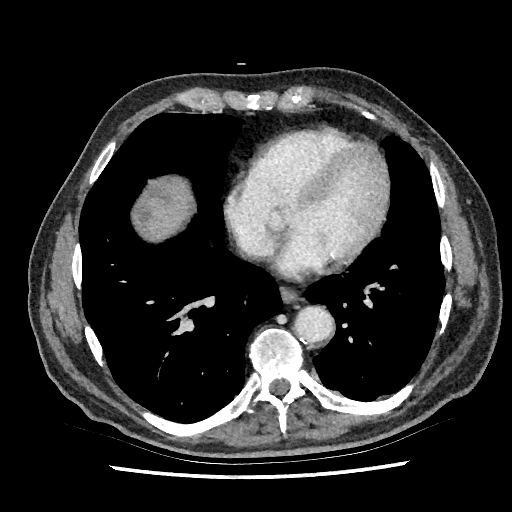
Image size 512x512, CT image

Segmented structures:
* liver: rect(134, 178, 188, 238)
* liver lesion: rect(149, 186, 173, 204); rect(134, 205, 151, 225)